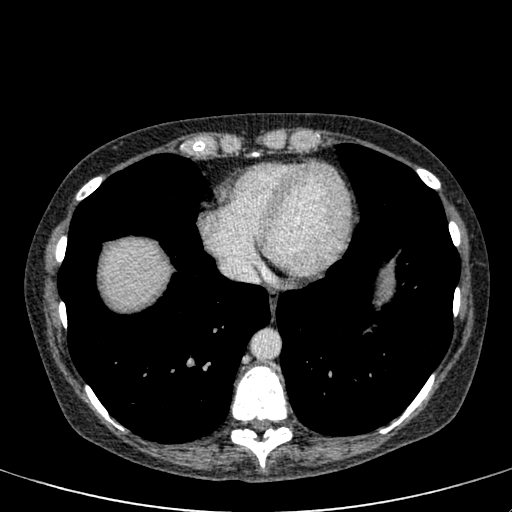

CT scan slice
The liver appears at 102, 239, 168, 308.